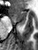 Hippocampus | MRI slice
The anterior hippocampus lies within {"x1": 11, "y1": 11, "x2": 26, "y2": 24}. The posterior hippocampus is at {"x1": 19, "y1": 25, "x2": 22, "y2": 26}.